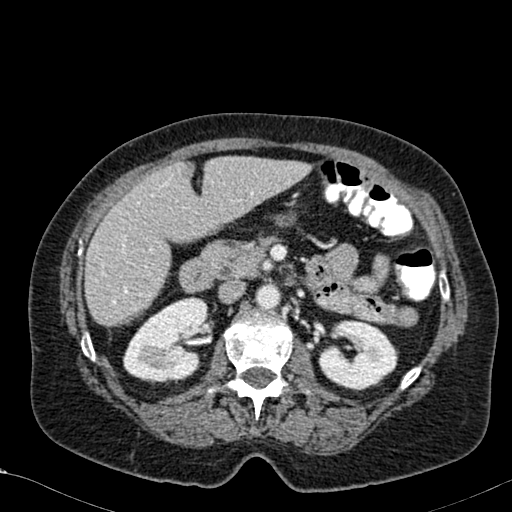 Liver | CT slice

Liver at [x1=86, y1=158, x2=311, y2=325].
Kidney at [x1=124, y1=298, x2=210, y2=381], [x1=319, y1=321, x2=396, y2=389].